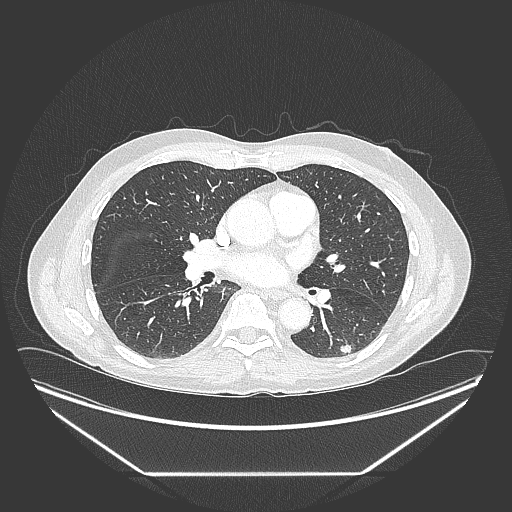
CT image

Lung tumor: bounding box bbox=[340, 339, 356, 354].